FLAIR MR.
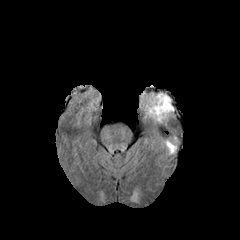
T1-weighted MR.
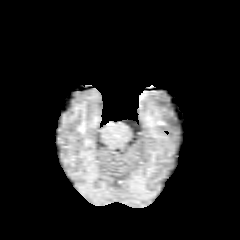
Post-contrast T1-weighted magnetic resonance.
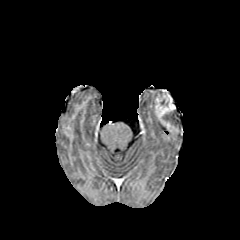
T2-weighted MR.
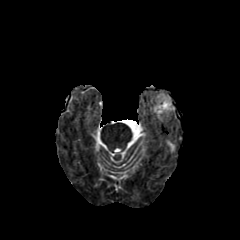
Head.
The enhancing tumor lies within 153 91 174 121. 2 edema regions are located at 148 98 156 117, 166 141 176 153.